T2-weighted magnetic resonance.
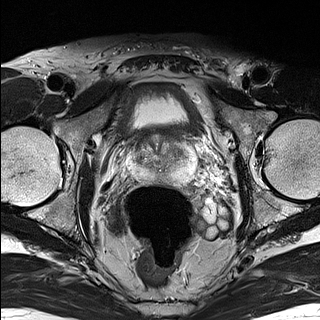
ADC MRI.
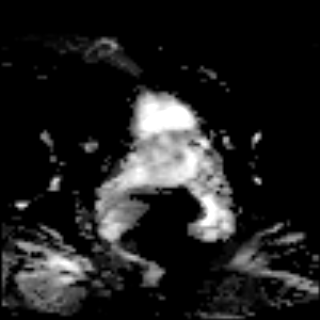
320x320
<segmentation>
  <prostate_peripheral_zone>box=[127, 144, 196, 183]</prostate_peripheral_zone>
  <prostate_transition_zone>box=[133, 137, 188, 170]</prostate_transition_zone>
</segmentation>